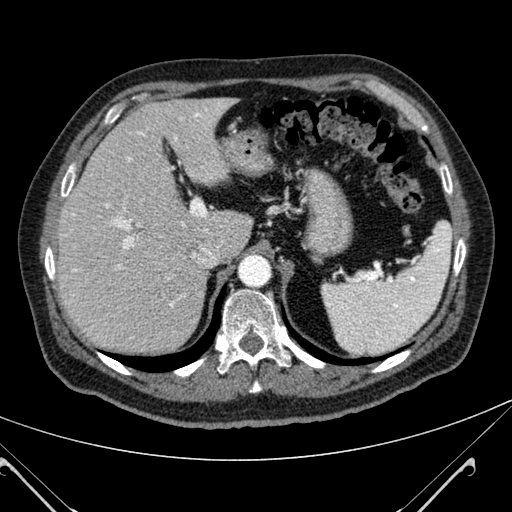 CT image, Abdomen, Image size 512x512

Liver at 58 96 251 355.